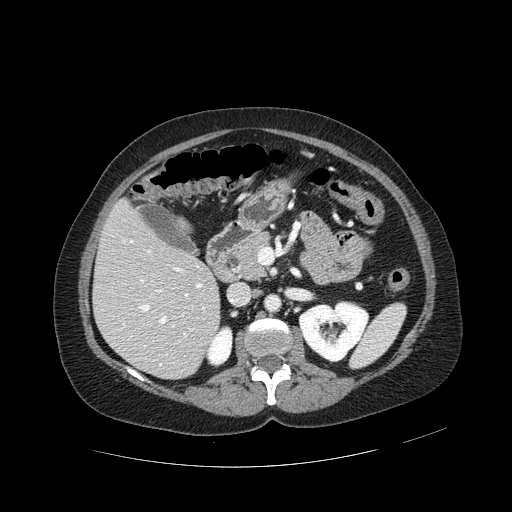
CT image. 512x512 px. Abdomen. Segmented structures:
* pancreas: 235, 233, 270, 278